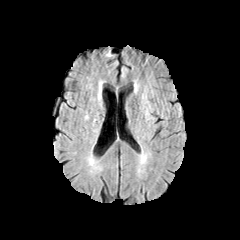
FLAIR MRI.
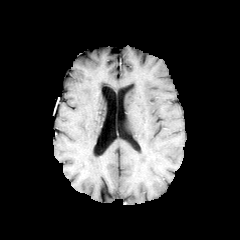
T1-weighted MR.
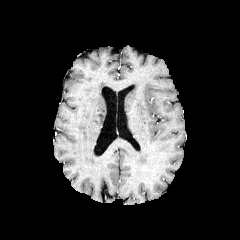
Post-contrast T1-weighted magnetic resonance of the same slice.
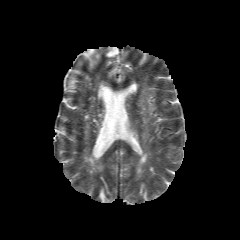
T2-weighted MR.
240x240 px; Brain
Edema: bounding box box(142, 87, 151, 120).